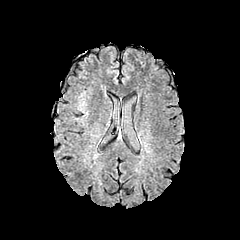
FLAIR magnetic resonance.
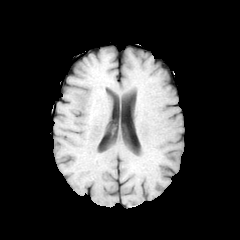
Same slice, T1-weighted MRI.
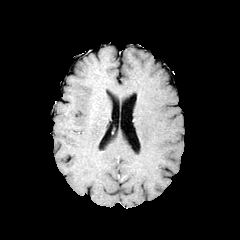
Same slice, post-contrast T1-weighted MR.
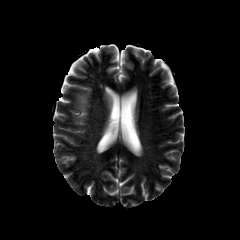
T2-weighted MR image.
Head, 240x240 px
edema: <bbox>75, 93, 88, 116</bbox>